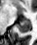 Hippocampus. MRI.

posterior_hippocampus:
  - box(17, 20, 30, 32)